Liver | Slice 320/696 | CT image

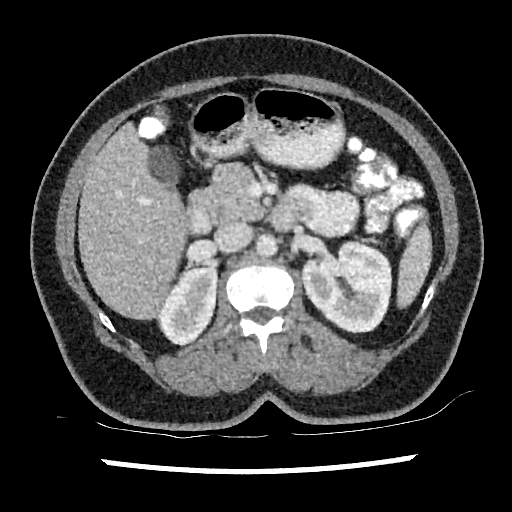

liver:
  - {"x1": 79, "y1": 123, "x2": 184, "y2": 318}
kidney:
  - {"x1": 303, "y1": 243, "x2": 390, "y2": 331}
  - {"x1": 159, "y1": 268, "x2": 216, "y2": 344}
liver_lesion:
  - {"x1": 149, "y1": 147, "x2": 179, "y2": 183}